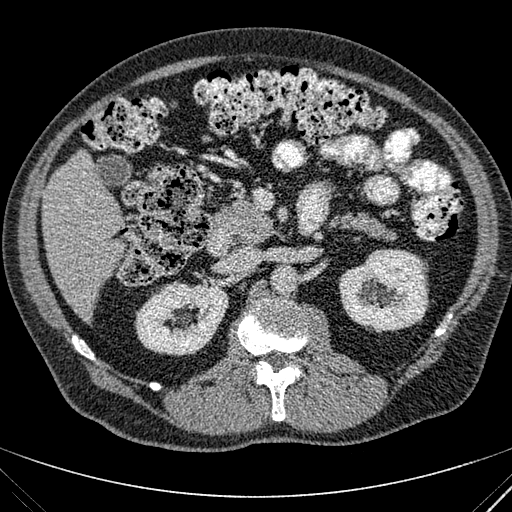 512x512 px | Computed tomography
<segmentation>
  <liver>43, 152, 125, 322</liver>
  <kidney>136, 279, 227, 354; 339, 250, 427, 331</kidney>
</segmentation>